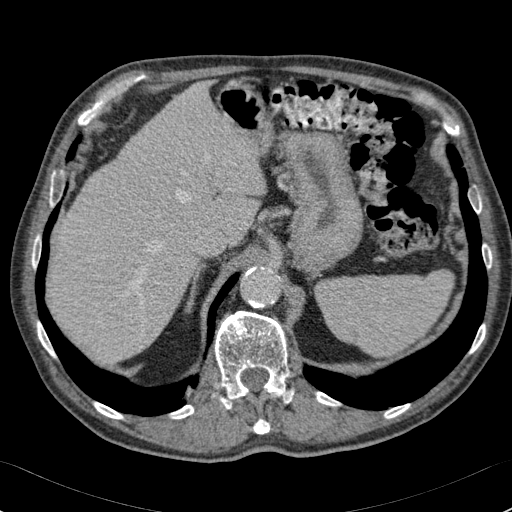 CT scan slice, Image size 512x512
<segmentation>
  <liver>52,81,261,360</liver>
</segmentation>